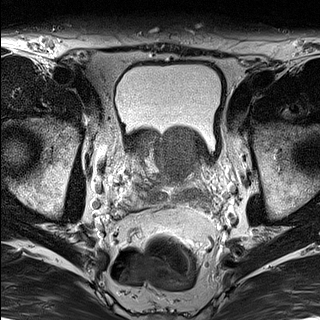
T2-weighted magnetic resonance.
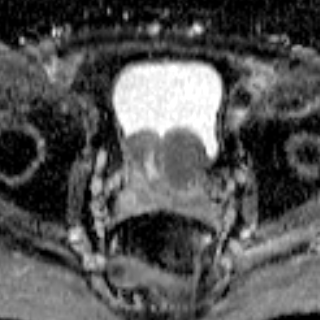
ADC MR image.
Pelvis.
prostate_transition_zone:
  - 135 130 198 181